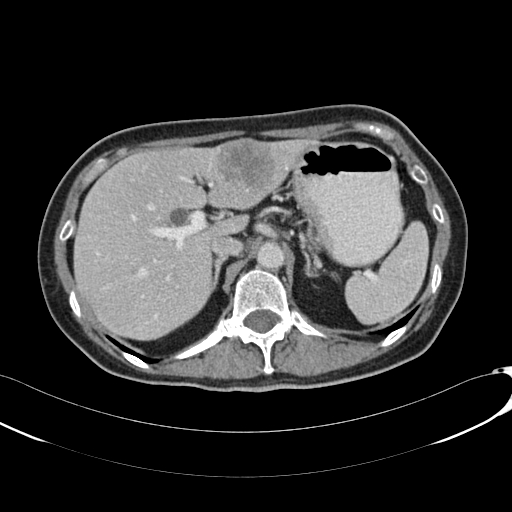 CT scan slice; Liver; 512x512
{"liver": ["(73,139,317,338)"], "hepatic_lesion": ["(215,141,275,195)"]}